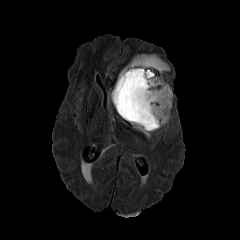
FLAIR MRI.
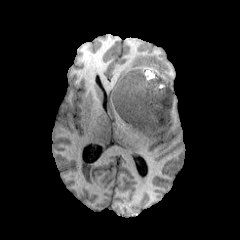
T1-weighted MRI of the same slice.
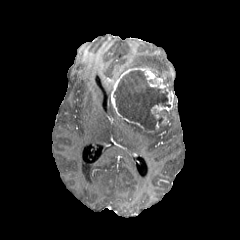
Post-contrast T1-weighted MR image of the same slice.
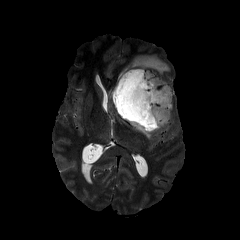
Same slice, T2-weighted MR image.
The non-enhancing tumor core appears at bbox=[113, 70, 171, 131]. 3 enhancing tumor regions are bounded by bbox=[150, 89, 173, 118]; bbox=[162, 112, 168, 123]; bbox=[111, 67, 165, 116]. 3 edema regions are located at bbox=[132, 125, 154, 138]; bbox=[120, 53, 170, 85]; bbox=[154, 110, 173, 135].